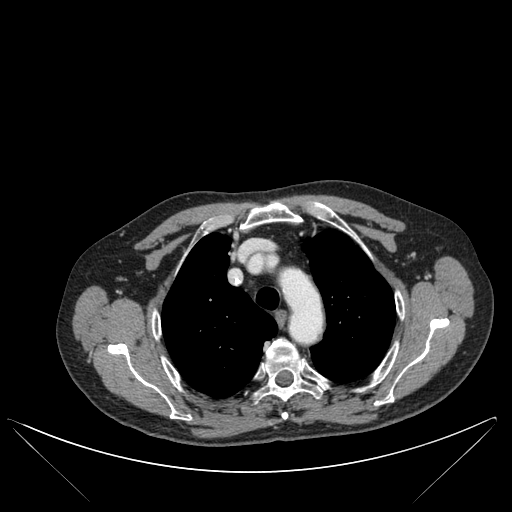

Image size 512x512; Chest; CT slice
bone: x1=369, y1=342, x2=398, y2=386; x1=255, y1=339, x2=328, y2=400; x1=375, y1=318, x2=449, y2=405; x1=161, y1=357, x2=181, y2=389; x1=395, y1=291, x2=404, y2=317; x1=240, y1=202, x2=302, y2=229; x1=108, y1=343, x2=191, y2=420; x1=311, y1=202, x2=348, y2=232; x1=152, y1=310, x2=160, y2=339 | lung: x1=302, y1=230, x2=395, y2=381; x1=162, y1=233, x2=278, y2=398